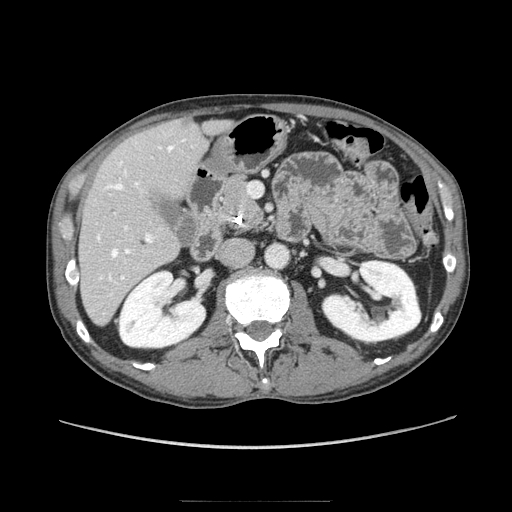 CT image

Pancreatic tumor: bounding box {"x1": 226, "y1": 180, "x2": 246, "y2": 209}.
Pancreas: bounding box {"x1": 213, "y1": 176, "x2": 262, "y2": 226}.